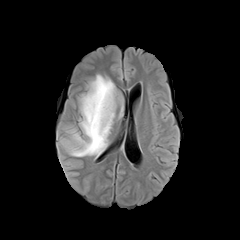
FLAIR MR.
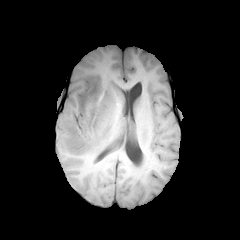
T1-weighted MRI of the same slice.
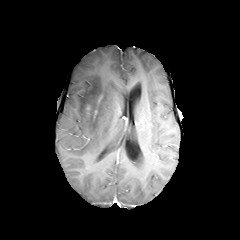
Same slice, post-contrast T1-weighted MRI.
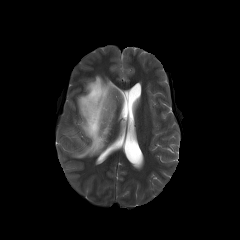
Same slice, T2-weighted magnetic resonance.
Edema — (left=64, top=74, right=118, bottom=158).